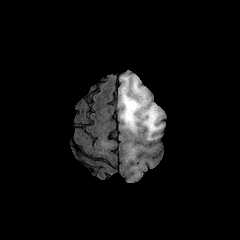
FLAIR MR.
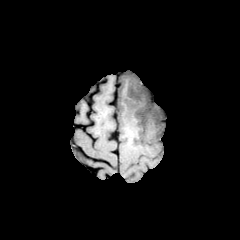
T1-weighted MR.
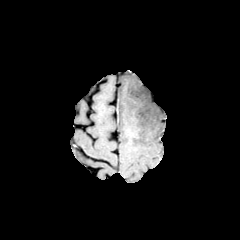
Post-contrast T1-weighted MRI.
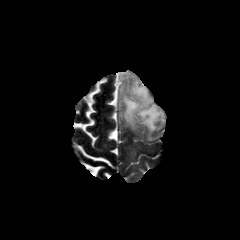
T2-weighted MRI.
Brain
<segmentation>
  <non-enhancing_tumor_core>box(126, 82, 161, 123)</non-enhancing_tumor_core>
  <edema>box(116, 70, 165, 141)</edema>
</segmentation>